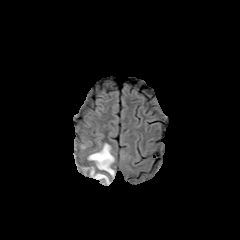
FLAIR MRI.
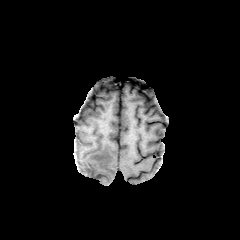
Same slice, T1-weighted MR.
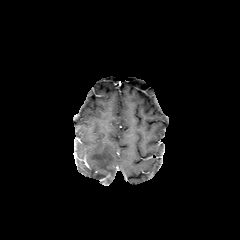
Post-contrast T1-weighted MR image.
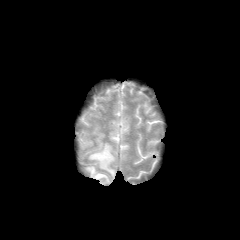
T2-weighted MR of the same slice.
240x240 px; Brain
edema:
  - (86,143,114,184)